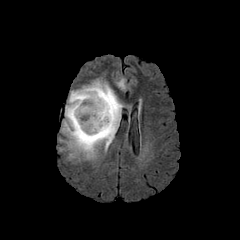
FLAIR MR.
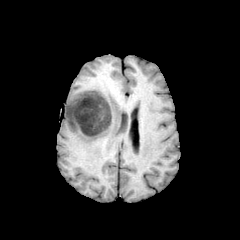
T1-weighted MRI.
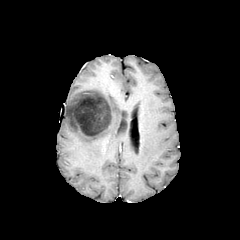
Post-contrast T1-weighted MR image of the same slice.
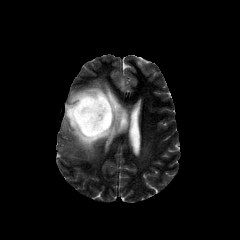
T2-weighted MR image.
240x240
{"non-enhancing_tumor_core": ["(left=67, top=84, right=115, bottom=148)"], "edema": ["(left=62, top=80, right=109, bottom=157)", "(left=90, top=87, right=122, bottom=147)"]}